FLAIR MR.
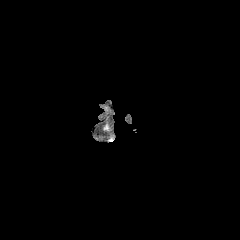
T1-weighted MR.
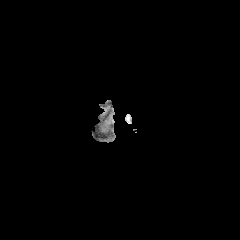
Post-contrast T1-weighted MR image.
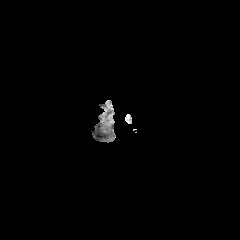
T2-weighted MR image.
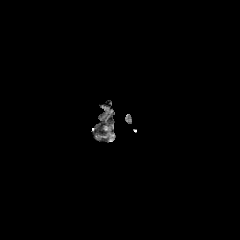
Head. 240x240.
{
  "edema": [
    "(left=98, top=123, right=109, bottom=137)"
  ]
}